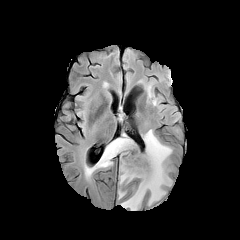
FLAIR magnetic resonance.
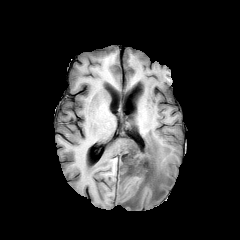
T1-weighted MR image.
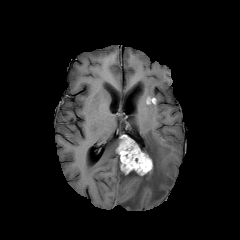
Post-contrast T1-weighted magnetic resonance.
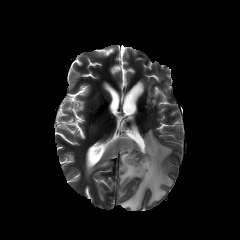
Same slice, T2-weighted MRI.
Head
2 non-enhancing tumor core regions are located at bbox(141, 159, 155, 183); bbox(124, 170, 139, 176). The enhancing tumor is at bbox(117, 135, 152, 175). 4 edema regions are bounded by bbox(86, 137, 119, 173); bbox(147, 85, 155, 105); bbox(119, 170, 141, 185); bbox(120, 129, 172, 210).